Brain. Image width 240 mm.
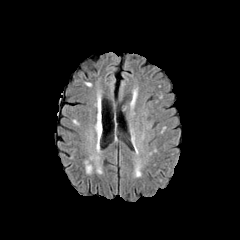
FLAIR magnetic resonance.
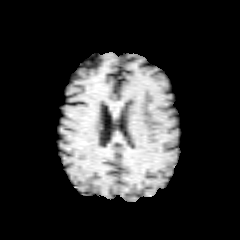
T1-weighted MRI.
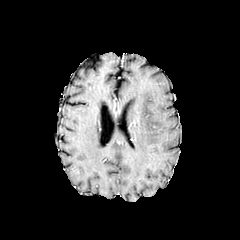
Post-contrast T1-weighted MRI of the same slice.
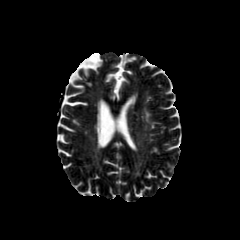
T2-weighted MRI of the same slice.
edema:
  - 130 91 136 107